Field of view 403x403 mm; CT slice; Liver; Image size 512x512

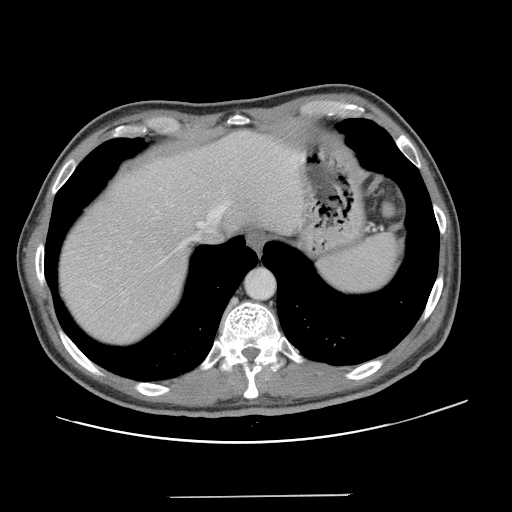

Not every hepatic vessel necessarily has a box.
hepatic_vessel:
  - <bbox>158, 258, 166, 264</bbox>
  - <bbox>198, 222, 202, 226</bbox>
  - <bbox>188, 237, 193, 240</bbox>